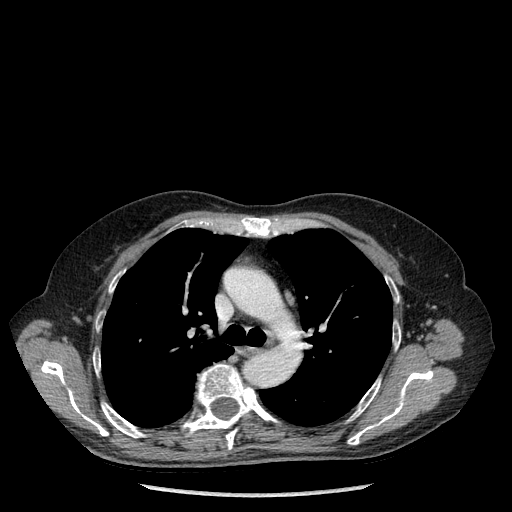

Chest; CT; Image size 512x512
<segmentation>
  <lung>(left=101, top=228, right=265, bottom=427), (left=260, top=229, right=392, bottom=426)</lung>
  <bone>(left=348, top=378, right=380, bottom=421), (left=181, top=220, right=193, bottom=226), (left=392, top=321, right=400, bottom=349), (left=41, top=360, right=108, bottom=436), (left=233, top=217, right=280, bottom=237), (left=226, top=428, right=237, bottom=449), (left=93, top=353, right=100, bottom=374), (left=101, top=402, right=146, bottom=437), (left=347, top=370, right=433, bottom=444), (left=95, top=315, right=102, bottom=330), (left=168, top=364, right=277, bottom=436), (left=385, top=275, right=399, bottom=302), (left=109, top=272, right=120, bottom=292)</bone>
</segmentation>